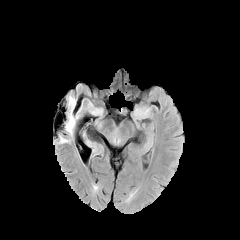
FLAIR MR image.
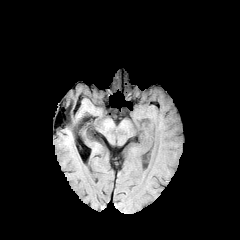
Same slice, T1-weighted MRI.
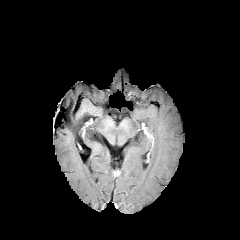
Post-contrast T1-weighted MRI.
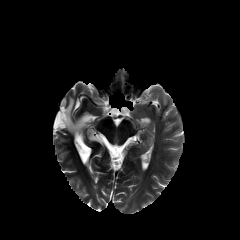
Same slice, T2-weighted MR image.
Brain. 240x240.
non-enhancing tumor core: {"x1": 64, "y1": 106, "x2": 71, "y2": 124} | edema: {"x1": 64, "y1": 96, "x2": 78, "y2": 136}